Computed tomography

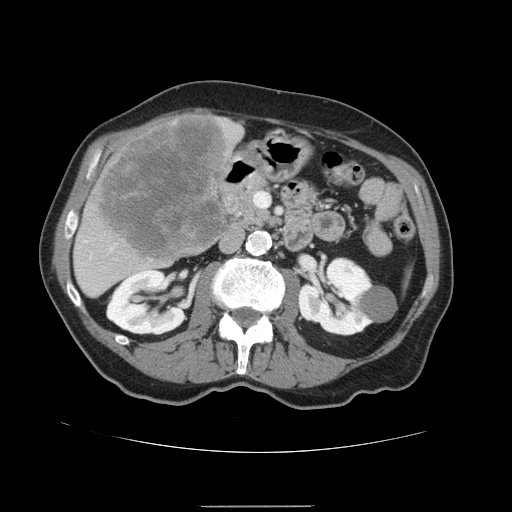
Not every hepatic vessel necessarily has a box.
liver tumor: 98,118,226,259